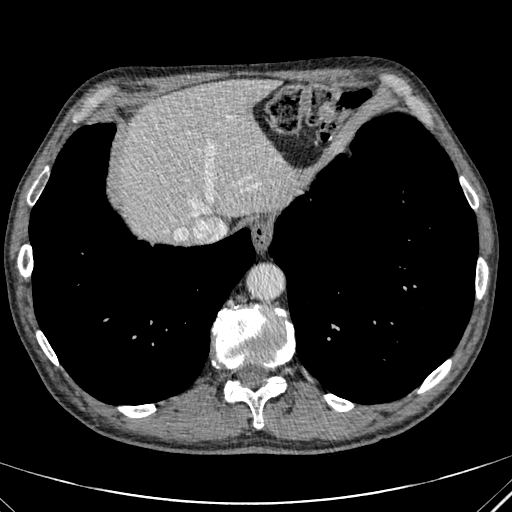
Abdomen | 512x512 px | Computed tomography

liver: x1=120, y1=80, x2=294, y2=240